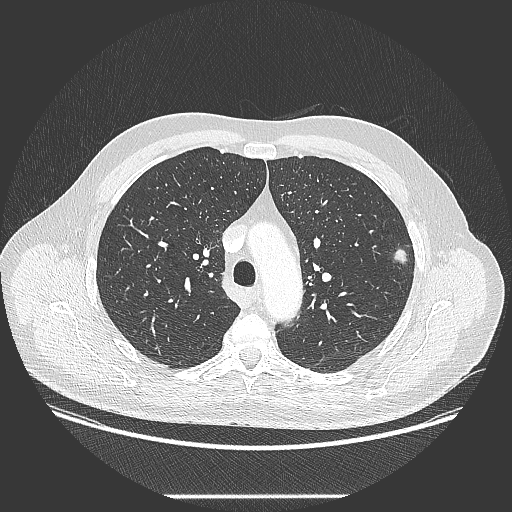

Chest, 512x512, CT
Lung tumor at region(393, 249, 406, 263).